240x240 px
FLAIR MRI.
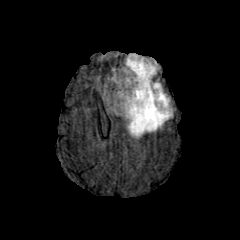
T1-weighted MR.
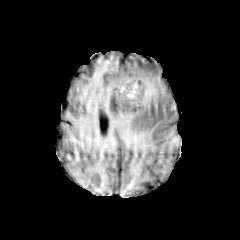
Post-contrast T1-weighted MRI.
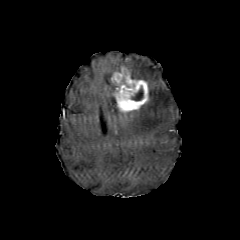
T2-weighted MR.
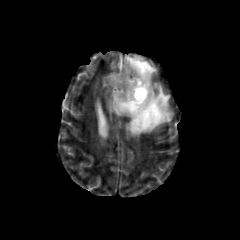
Enhancing tumor: l=111, t=66, r=149, b=113.
Non-enhancing tumor core: l=132, t=87, r=143, b=100.
Edema: l=114, t=54, r=172, b=137.